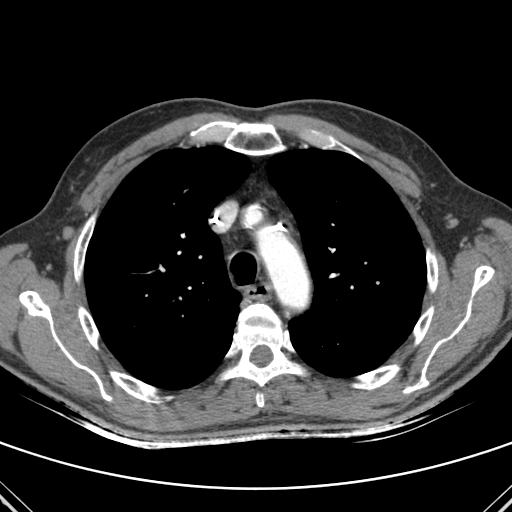
Computed tomography

bone:
  - l=353, t=364, r=399, b=389
  - l=325, t=137, r=339, b=147
  - l=426, t=249, r=437, b=292
  - l=19, t=291, r=112, b=401
  - l=78, t=306, r=98, b=349
  - l=74, t=215, r=94, b=281
  - l=471, t=265, r=494, b=297
  - l=110, t=371, r=157, b=402
  - l=342, t=146, r=357, b=156
  - l=190, t=121, r=284, b=155
  - l=403, t=300, r=471, b=393
  - l=413, t=306, r=433, b=344
  - l=221, t=303, r=304, b=406
lung:
  - l=268, t=149, r=426, b=377
  - l=84, t=146, r=250, b=389